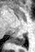 MRI; Hippocampus; 35x52 px
Posterior hippocampus = 11,36,25,45.